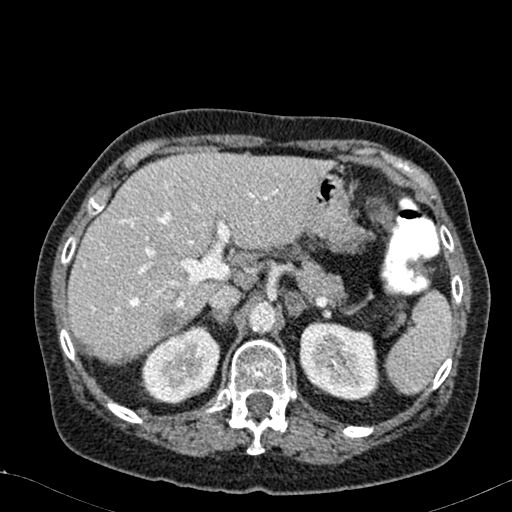

CT image
focal liver lesion: (left=159, top=311, right=182, bottom=335) | kidney: (left=300, top=323, right=377, bottom=399), (left=143, top=327, right=219, bottom=402) | liver: (left=68, top=152, right=334, bottom=360), (left=231, top=253, right=255, bottom=264), (left=234, top=272, right=244, bottom=282)